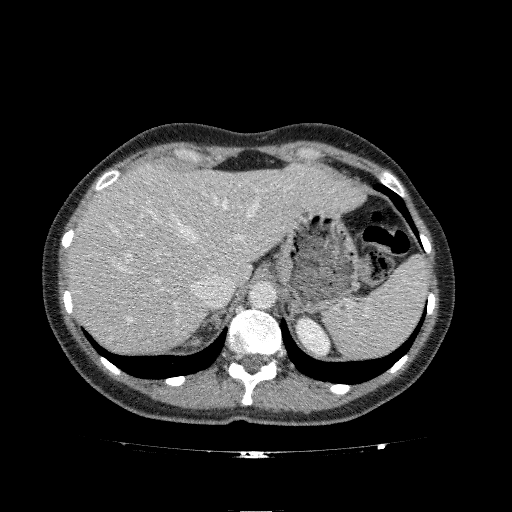 CT slice | 512x512 px
kidney: <bbox>297, 319, 329, 354</bbox> | liver: <bbox>67, 162, 364, 351</bbox>